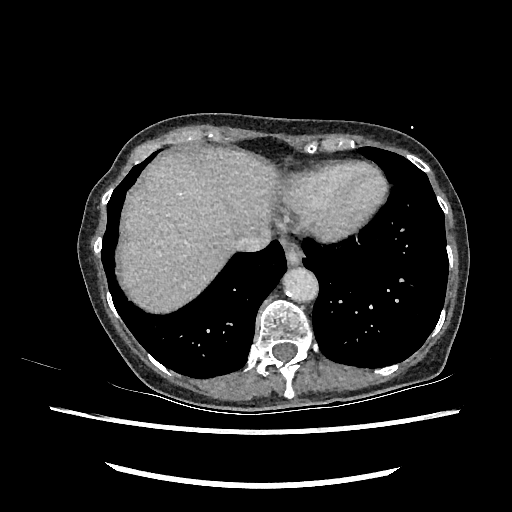 Image size 512x512, Computed tomography, Liver
liver: [121, 149, 278, 309]